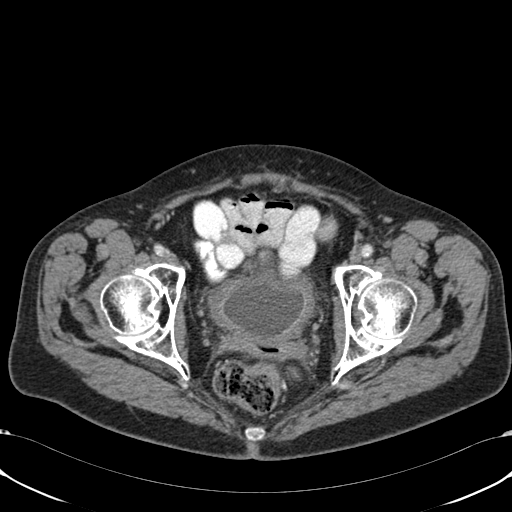 Computed tomography. Lower abdomen. 512x512 px.

The urinary bladder is located at {"x1": 224, "y1": 256, "x2": 303, "y2": 336}.